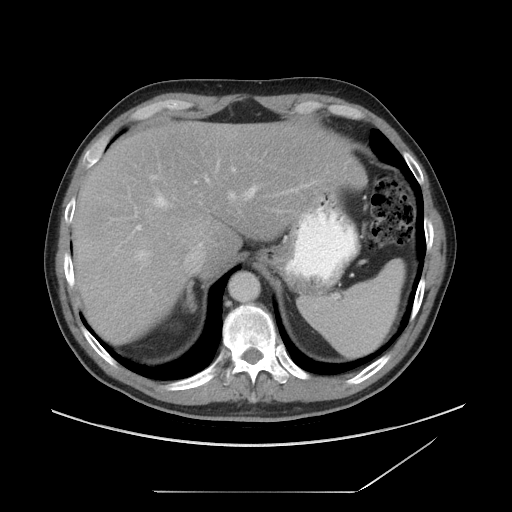

Abdomen | CT image
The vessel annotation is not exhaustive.
hepatic_vessel:
  - l=247, t=192, r=252, b=196